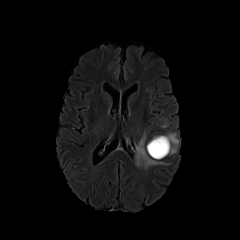
FLAIR MR.
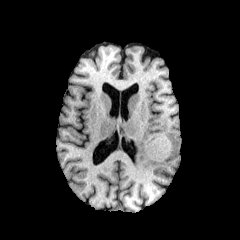
Same slice, T1-weighted MR.
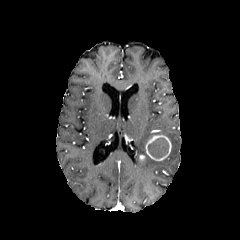
Post-contrast T1-weighted magnetic resonance.
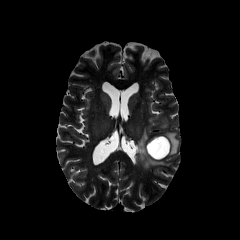
T2-weighted MR.
240x240
Non-enhancing tumor core — <bbox>148, 137, 169, 159</bbox>.
Enhancing tumor — <bbox>145, 135, 172, 161</bbox>.
Edema — <bbox>135, 128, 170, 170</bbox>, <bbox>158, 116, 178, 154</bbox>.